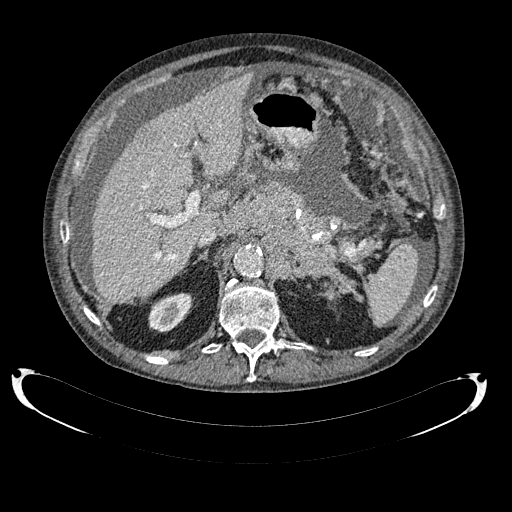
CT image, 512x512
The kidney is bounded by x1=149, y1=293, x2=191, y2=331. The focal liver lesion is located at x1=138, y1=126, x2=153, y2=143. 2 liver regions appear at x1=210, y1=189, x2=228, y2=205; x1=93, y1=72, x2=253, y2=304.